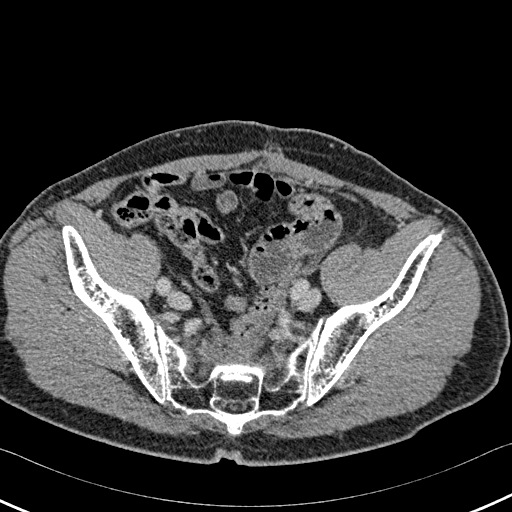

CT image
- bone: x1=62 y1=226 x2=441 y2=433